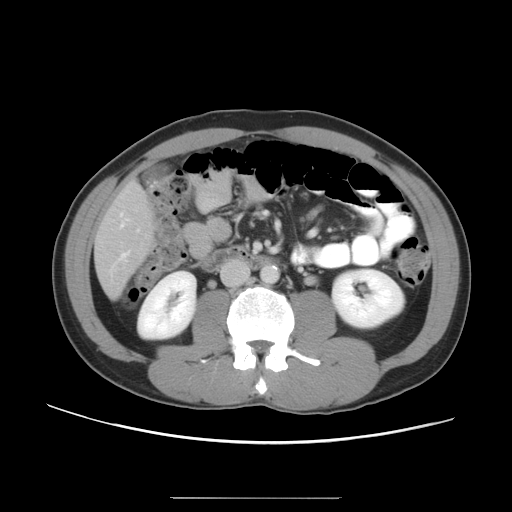

CT scan slice; Liver
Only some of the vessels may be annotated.
hepatic vessel: {"x1": 138, "y1": 229, "x2": 139, "y2": 231}, {"x1": 111, "y1": 251, "x2": 129, "y2": 273}, {"x1": 121, "y1": 213, "x2": 127, "y2": 227}